FLAIR magnetic resonance.
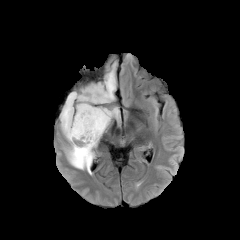
T1-weighted magnetic resonance.
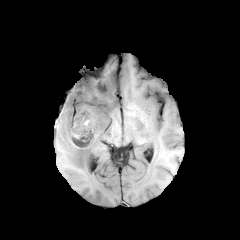
Post-contrast T1-weighted magnetic resonance.
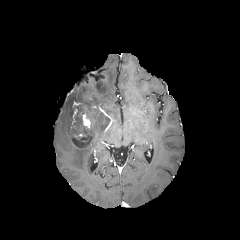
T2-weighted magnetic resonance.
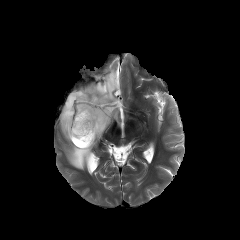
The enhancing tumor is located at box=[81, 112, 90, 128]. 2 edema regions appear at box=[106, 107, 119, 120]; box=[60, 70, 115, 174]. 2 non-enhancing tumor core regions are located at box=[75, 98, 94, 108]; box=[72, 104, 111, 148].